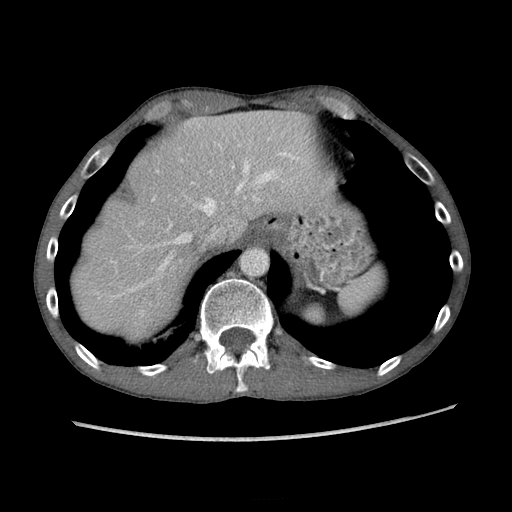

Image size 512x512 | Liver | Computed tomography
Liver: 72, 109, 346, 337.